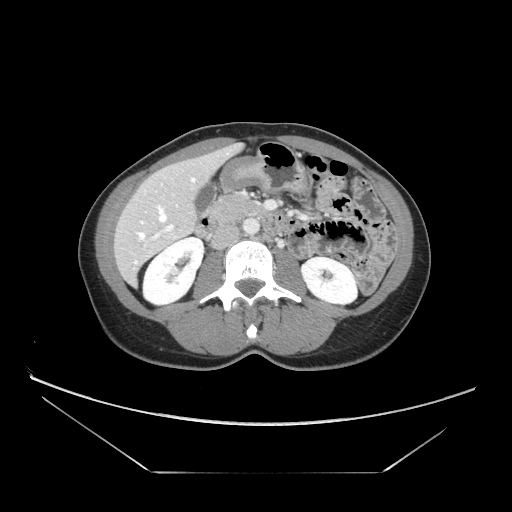 CT slice; 512x512 px

The pancreas is located at left=211, top=194, right=260, bottom=223.